MR | Field of view 400x400 mm 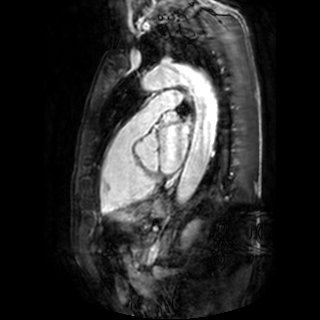

Segmented structures:
- left atrium: rect(167, 111, 178, 121); rect(158, 123, 188, 172)